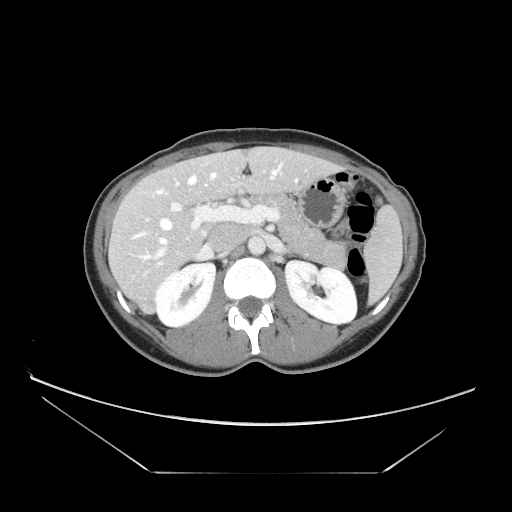
Image size 512x512; CT scan slice
The pancreatic tumor lies within 320 240 346 270. The pancreas is bounded by 252 193 332 267.